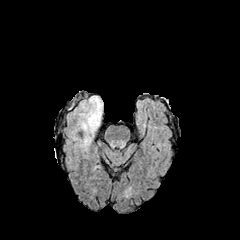
FLAIR MRI.
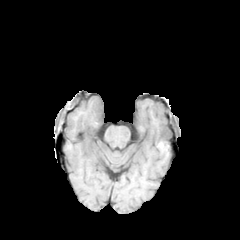
Same slice, T1-weighted MR image.
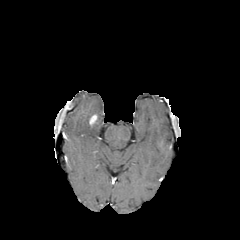
Post-contrast T1-weighted MR image.
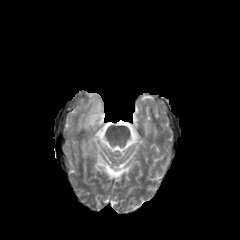
T2-weighted MR of the same slice.
enhancing tumor: x1=89 y1=114 x2=97 y2=124 | edema: x1=93 y1=154 x2=100 y2=170, x1=78 y1=96 x2=103 y2=152